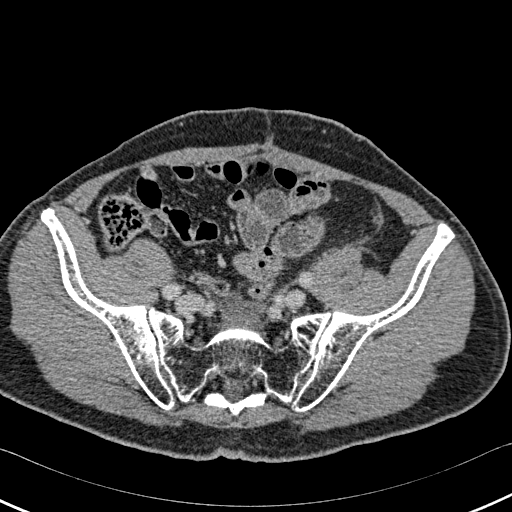 CT

2 bone regions appear at <box>205,393,266,414</box>, <box>41,208,454,411</box>.